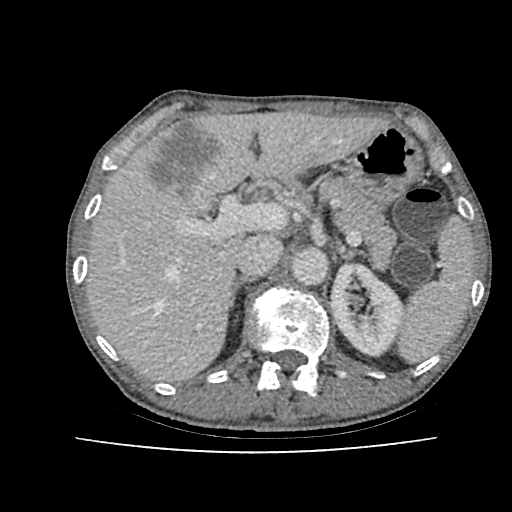 CT scan slice, Image size 512x512
The liver lesion is at box=[150, 120, 222, 201]. The liver is located at box=[89, 113, 380, 379]. The kidney is at box=[331, 266, 402, 354].